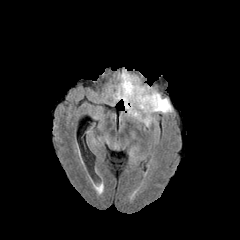
FLAIR MR image.
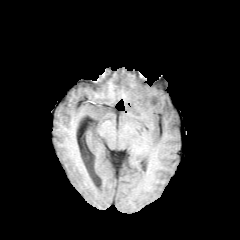
T1-weighted MR image.
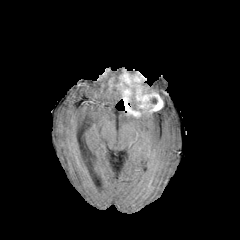
Post-contrast T1-weighted magnetic resonance.
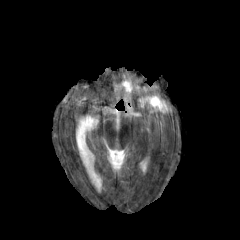
T2-weighted MR.
240x240
<segmentation>
  <enhancing_tumor>(left=116, top=70, right=163, bottom=117)</enhancing_tumor>
  <edema>(left=111, top=83, right=122, bottom=101), (left=124, top=86, right=172, bottom=129)</edema>
  <non-enhancing_tumor_core>(left=148, top=97, right=157, bottom=104)</non-enhancing_tumor_core>
</segmentation>